FLAIR MR.
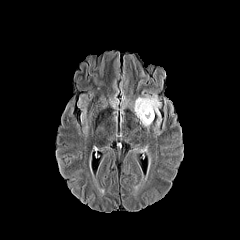
T1-weighted MRI.
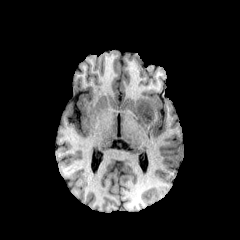
Post-contrast T1-weighted MR image.
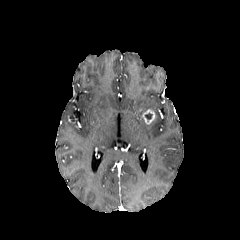
T2-weighted MR.
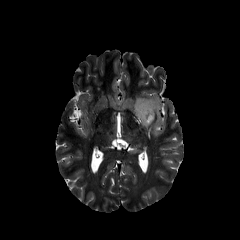
Image size 240x240, Head
The enhancing tumor is bounded by left=142, top=109, right=154, bottom=124. The edema is located at left=133, top=92, right=161, bottom=130.